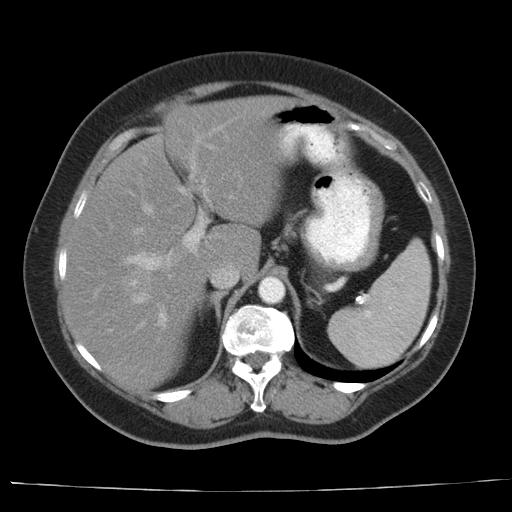
CT scan slice; Abdomen
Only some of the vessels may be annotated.
8 hepatic vessel regions appear at <bbox>134, 294, 145, 302</bbox>, <bbox>180, 188, 182, 191</bbox>, <bbox>193, 247, 193, 251</bbox>, <bbox>159, 313, 165, 324</bbox>, <bbox>126, 253, 159, 268</bbox>, <bbox>184, 214, 207, 243</bbox>, <bbox>136, 229, 140, 232</bbox>, <bbox>143, 206, 151, 213</bbox>.